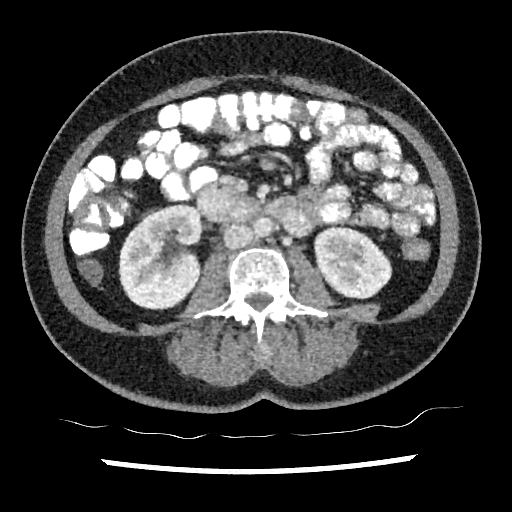
512x512 px | Abdomen | CT
2 kidney regions are located at x1=120 y1=205 x2=200 y2=308, x1=315 y1=228 x2=390 y2=297.